Head
FLAIR magnetic resonance.
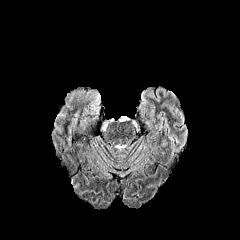
T1-weighted magnetic resonance.
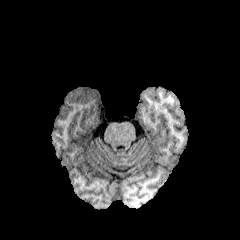
Post-contrast T1-weighted MR.
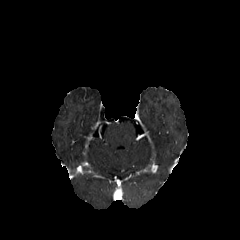
T2-weighted MR.
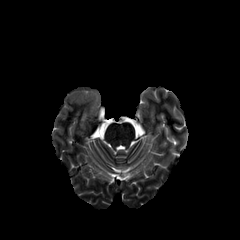
edema: 86, 91, 100, 114